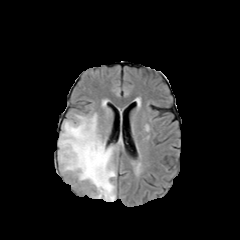
FLAIR MR.
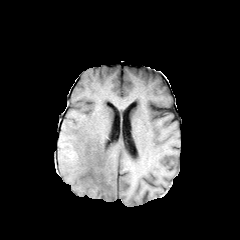
T1-weighted MR image.
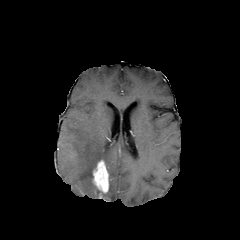
Same slice, post-contrast T1-weighted MR image.
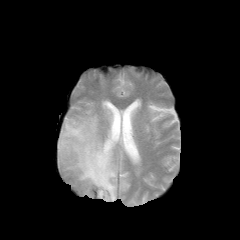
T2-weighted MR of the same slice.
Head; Image size 240x240
enhancing tumor: bbox(92, 160, 109, 194) | edema: bbox(58, 113, 116, 201)